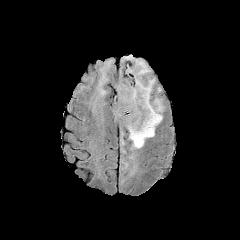
FLAIR MRI.
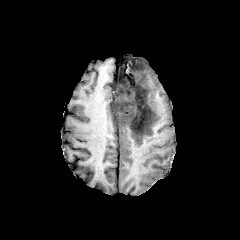
T1-weighted MR image of the same slice.
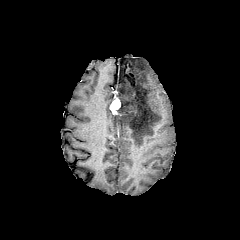
Post-contrast T1-weighted MR image of the same slice.
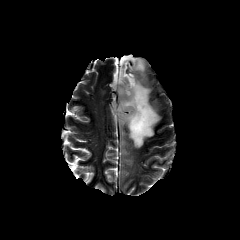
T2-weighted MRI of the same slice.
Brain. 240x240.
Enhancing tumor = [x1=110, y1=98, x2=120, y2=114].
Non-enhancing tumor core = [x1=116, y1=78, x2=155, y2=140].
Edema = [x1=122, y1=154, x2=133, y2=167], [x1=118, y1=56, x2=162, y2=150].